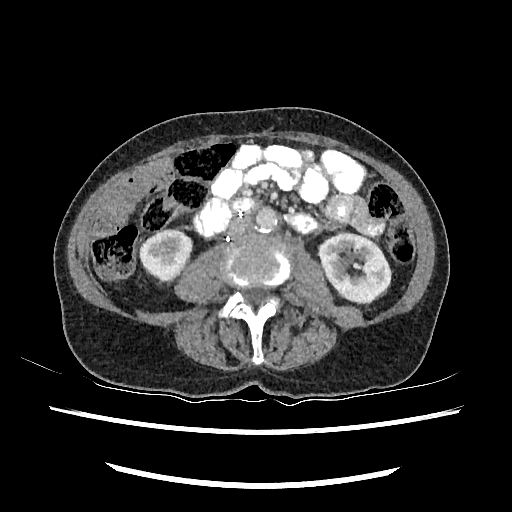

Abdomen | CT scan slice
2 kidney regions are located at bbox(319, 232, 390, 301); bbox(140, 231, 191, 279).